Slice 106/155; Brain
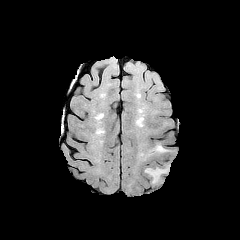
FLAIR MR image.
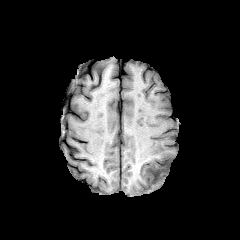
T1-weighted MR of the same slice.
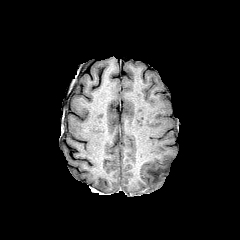
Same slice, post-contrast T1-weighted MRI.
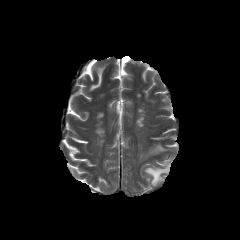
T2-weighted MR image.
edema:
  - bbox(155, 145, 168, 152)
  - bbox(145, 165, 169, 183)